Brain; 240x240 px
FLAIR MRI.
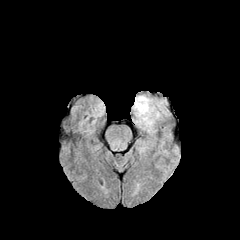
T1-weighted MR image.
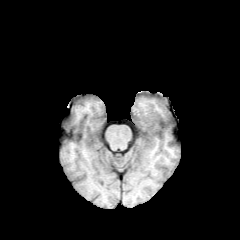
Post-contrast T1-weighted MR image.
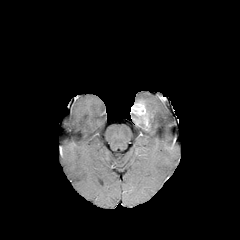
T2-weighted MRI.
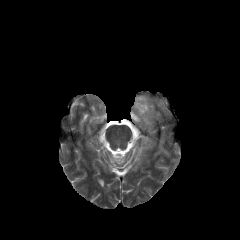
Findings:
• enhancing tumor: left=132, top=102, right=145, bottom=115
• edema: left=137, top=141, right=149, bottom=154; left=134, top=94, right=169, bottom=127
• non-enhancing tumor core: left=134, top=99, right=155, bottom=126